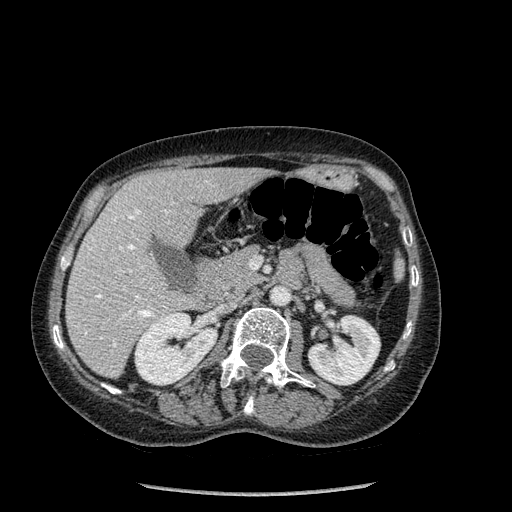 Liver | CT slice

{
  "kidney": [
    "box(308, 315, 379, 384)",
    "box(135, 313, 216, 384)",
    "box(195, 315, 208, 327)"
  ],
  "bone": [
    "box(411, 265, 418, 286)",
    "box(244, 396, 253, 414)",
    "box(220, 307, 315, 388)",
    "box(101, 383, 120, 393)",
    "box(403, 321, 411, 338)",
    "box(402, 229, 412, 245)",
    "box(60, 257, 69, 270)",
    "box(53, 325, 63, 349)"
  ],
  "liver": [
    "box(66, 167, 270, 378)"
  ]
}